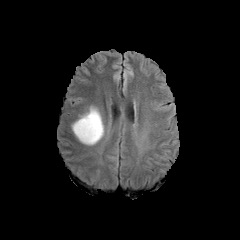
FLAIR MR.
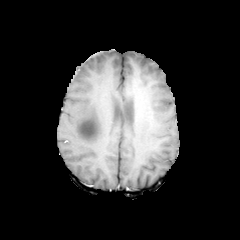
T1-weighted MR image of the same slice.
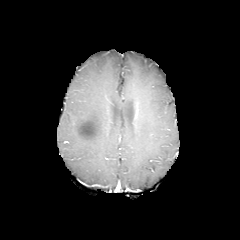
Post-contrast T1-weighted magnetic resonance.
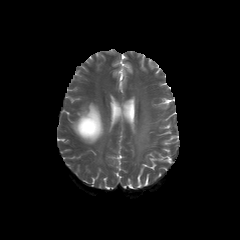
T2-weighted magnetic resonance.
Image size 240x240
non-enhancing_tumor_core:
  - <box>81,122,94,135</box>
edema:
  - <box>71,104,107,145</box>